FLAIR MR image.
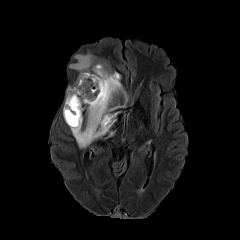
T1-weighted MR image.
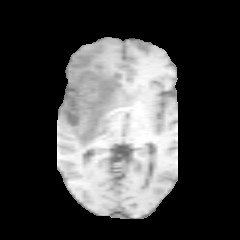
Post-contrast T1-weighted MR image.
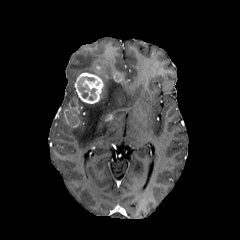
T2-weighted MR.
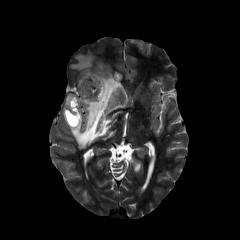
Brain
The non-enhancing tumor core is at left=77, top=76, right=96, bottom=98. The edema is located at left=65, top=53, right=128, bottom=149. 3 enhancing tumor regions are located at left=75, top=72, right=104, bottom=104; left=64, top=98, right=81, bottom=126; left=113, top=73, right=122, bottom=82.